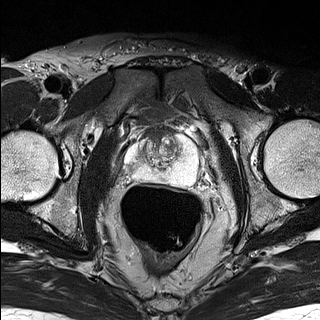
T2-weighted MR image.
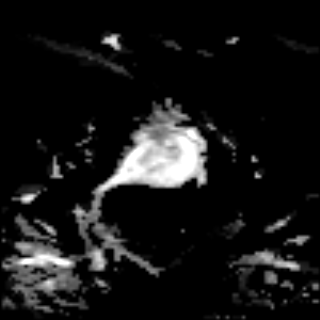
ADC MRI.
Pelvis | Image size 320x320
The prostate transition zone lies within 138,129,179,168. The prostate peripheral zone appears at 126,134,197,185.